Image width 378 mm; 512x512 px; Slice index 404; CT image 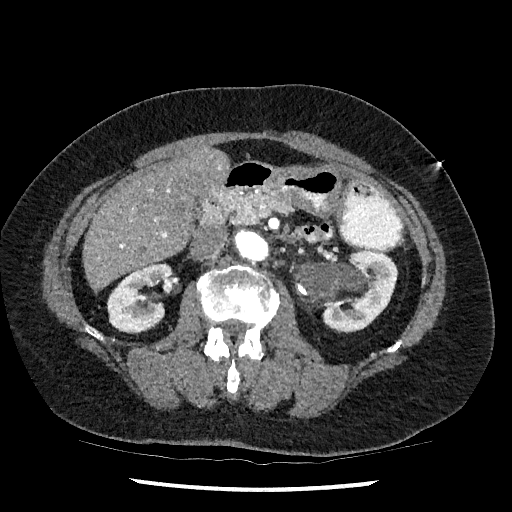 Kidney — (left=324, top=251, right=396, bottom=331), (left=108, top=264, right=176, bottom=331).
Liver — (left=83, top=148, right=229, bottom=290).